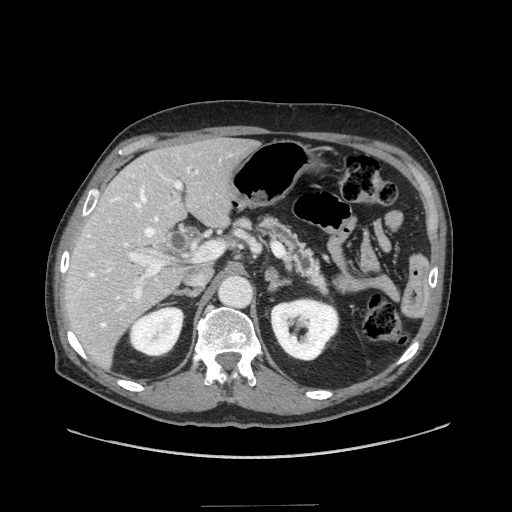

CT
{
  "pancreas": [
    "260 216 325 291"
  ]
}